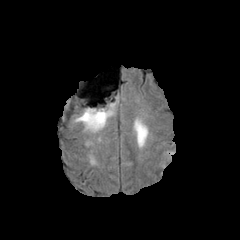
FLAIR MRI.
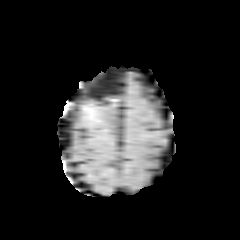
Same slice, T1-weighted MR image.
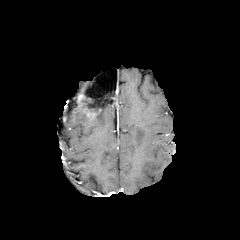
Post-contrast T1-weighted MR image of the same slice.
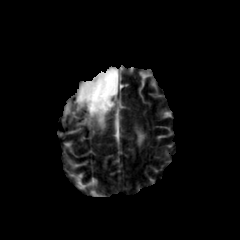
Same slice, T2-weighted MRI.
Brain, 240x240 px
The non-enhancing tumor core is located at <bbox>84, 100, 111, 120</bbox>. 2 edema regions appear at <bbox>133, 124, 148, 143</bbox>, <bbox>73, 100, 115, 133</bbox>.